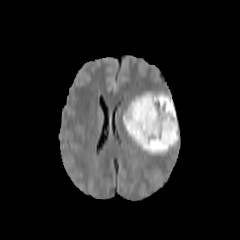
FLAIR MR image.
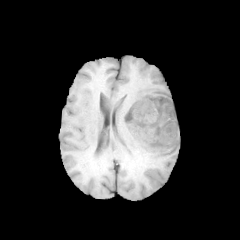
T1-weighted MR image.
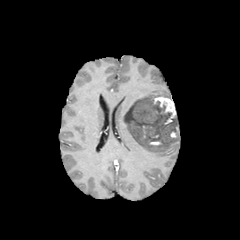
Post-contrast T1-weighted MR image.
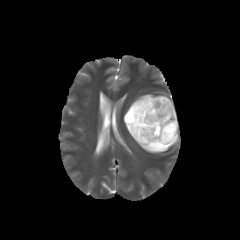
T2-weighted MRI.
Brain
Findings:
- enhancing tumor: bbox(149, 140, 162, 145); bbox(169, 124, 179, 138); bbox(153, 95, 176, 125)
- non-enhancing tumor core: bbox(125, 97, 177, 148)
- edema: bbox(124, 91, 155, 139); bbox(136, 140, 172, 154)